FLAIR MR.
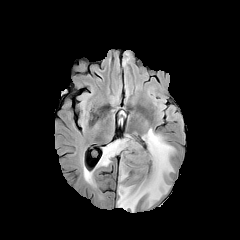
T1-weighted MR.
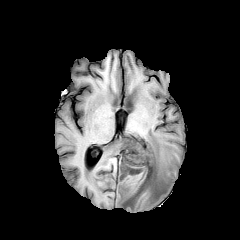
Post-contrast T1-weighted MR.
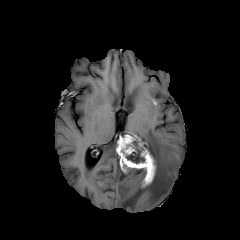
T2-weighted MR.
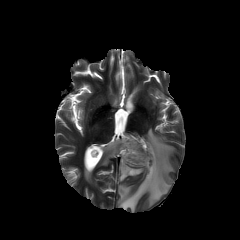
Head
2 non-enhancing tumor core regions are bounded by x1=126 y1=152 x2=145 y2=163, x1=125 y1=160 x2=157 y2=195. The enhancing tumor is bounded by x1=116 y1=135 x2=155 y2=186. 5 edema regions are located at x1=117 y1=128 x2=174 y2=211, x1=98 y1=140 x2=117 y2=166, x1=84 y1=170 x2=91 y2=180, x1=134 y1=136 x2=143 y2=159, x1=119 y1=169 x2=141 y2=183.